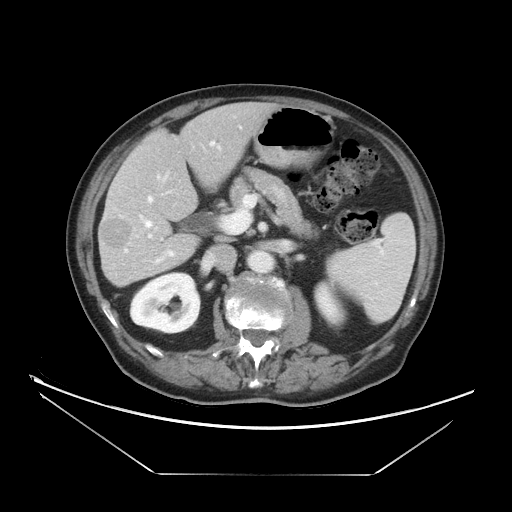 Computed tomography
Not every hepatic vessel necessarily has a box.
Annotated regions:
• liver tumor: <bbox>100, 216, 133, 248</bbox>
• hepatic vessel: <bbox>146, 195, 152, 202</bbox>, <bbox>145, 221, 151, 226</bbox>, <bbox>157, 260, 159, 261</bbox>